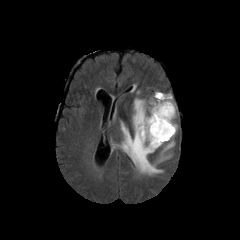
FLAIR MRI.
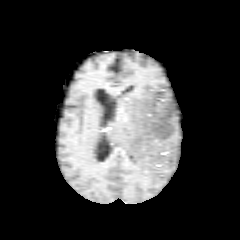
T1-weighted MRI.
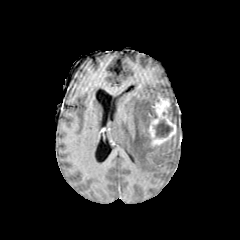
Post-contrast T1-weighted MRI.
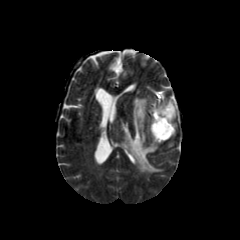
T2-weighted magnetic resonance.
Enhancing tumor: bounding box (x1=142, y1=94, x2=176, y2=146).
Edema: bounding box (x1=120, y1=98, x2=163, y2=174).
Non-enhancing tumor core: bounding box (x1=154, y1=120, x2=172, y2=137).